240x240 px; Head; Slice index 89
FLAIR MR.
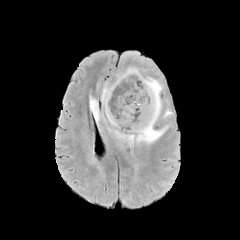
T1-weighted MRI.
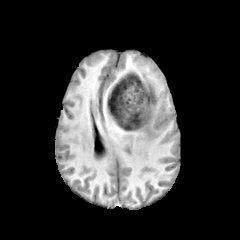
Post-contrast T1-weighted MR image.
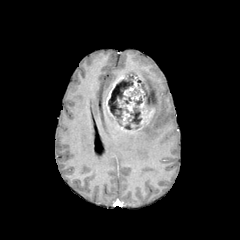
T2-weighted MRI.
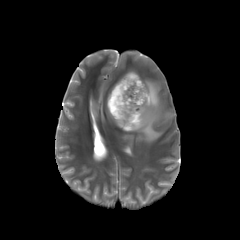
Enhancing tumor: left=105, top=75, right=124, bottom=117; left=141, top=110, right=151, bottom=123.
Edema: left=89, top=97, right=100, bottom=127; left=105, top=107, right=118, bottom=125; left=101, top=85, right=110, bottom=104; left=163, top=109, right=172, bottom=118; left=116, top=77, right=167, bottom=146; left=124, top=68, right=139, bottom=75.
Non-enhancing tumor core: left=108, top=74, right=153, bottom=129.